Field of view 240 mm wide, 1.00 mm slice spacing | 240x240 px | Brain
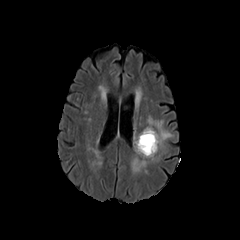
FLAIR MR.
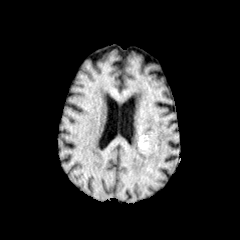
T1-weighted MRI.
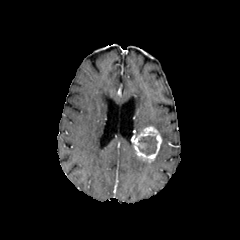
Post-contrast T1-weighted magnetic resonance.
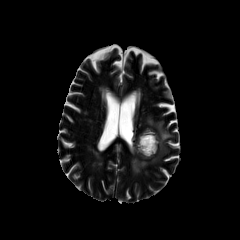
T2-weighted MRI.
The enhancing tumor is at bbox(133, 125, 162, 163). The non-enhancing tumor core is bounded by bbox(135, 135, 157, 155). 2 edema regions appear at bbox(147, 116, 174, 151); bbox(131, 148, 146, 174).